Head | 240x240
FLAIR MRI.
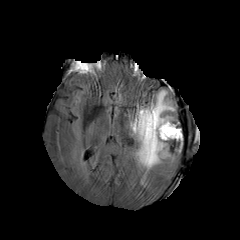
T1-weighted MR image.
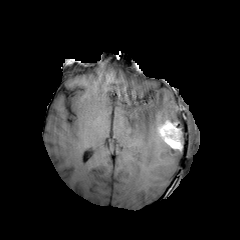
Post-contrast T1-weighted MR image.
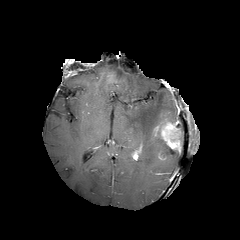
T2-weighted MR.
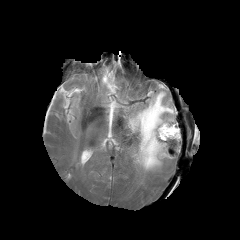
Findings:
- edema: 127, 89, 176, 172
- enhancing tumor: 158, 122, 179, 143
- non-enhancing tumor core: 167, 138, 179, 151